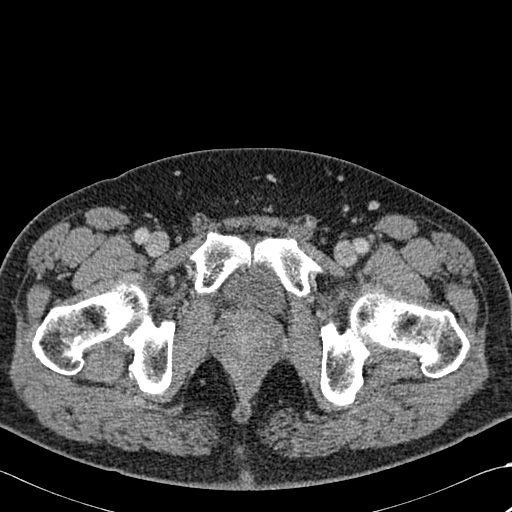
CT image | 512x512
Bone: x1=190 y1=233 x2=321 y2=296, x1=320 y1=293 x2=469 y2=405, x1=32 y1=283 x2=174 y2=394.